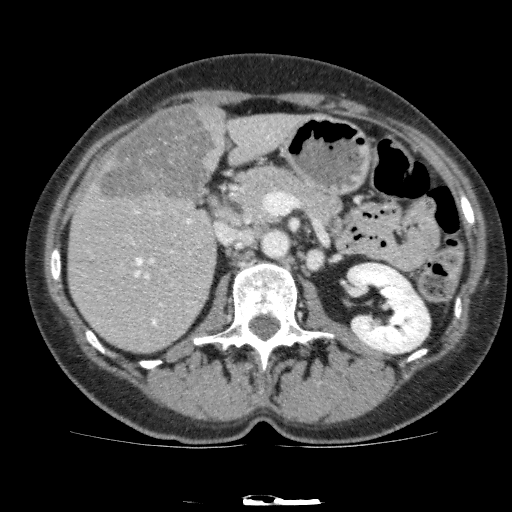 512x512 px; CT scan slice
kidney: region(348, 263, 429, 352) | liver: region(201, 106, 304, 171); region(67, 151, 217, 354) | hepatic lesion: region(96, 107, 218, 201)